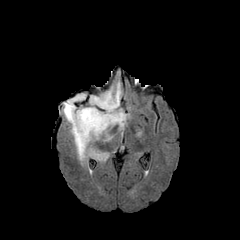
FLAIR magnetic resonance.
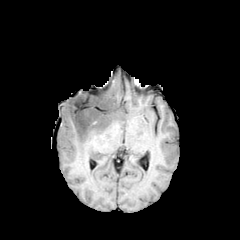
T1-weighted MR of the same slice.
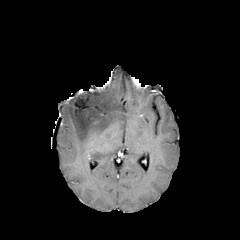
Post-contrast T1-weighted MRI.
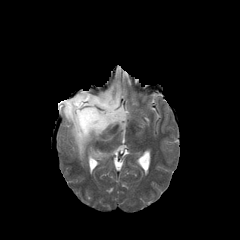
Same slice, T2-weighted magnetic resonance.
non-enhancing tumor core: [x1=64, y1=92, x2=109, y2=135] | edema: [x1=60, y1=81, x2=128, y2=160]